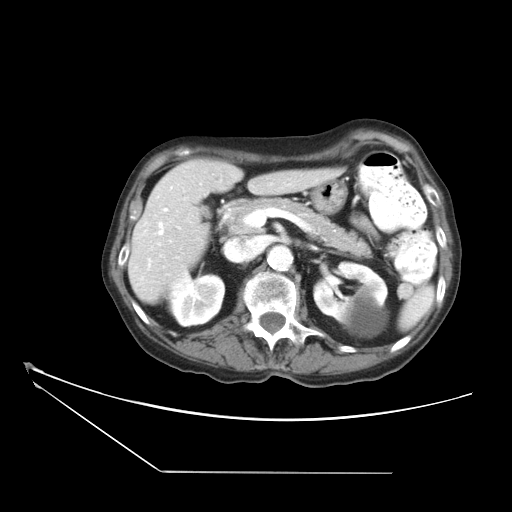

Computed tomography

Pancreas — (215,197,372,258).